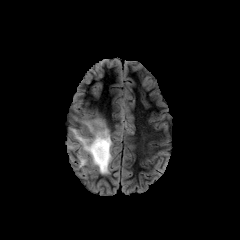
FLAIR MR image.
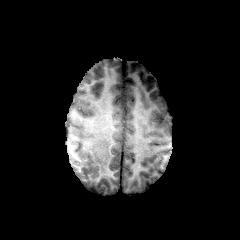
T1-weighted MR.
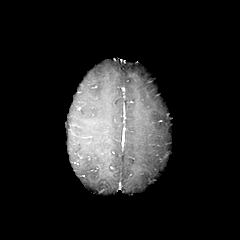
Post-contrast T1-weighted MRI of the same slice.
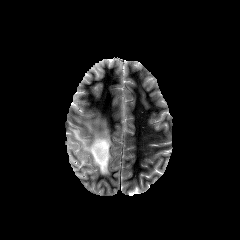
Same slice, T2-weighted magnetic resonance.
Edema at [x1=71, y1=129, x2=113, y2=174].